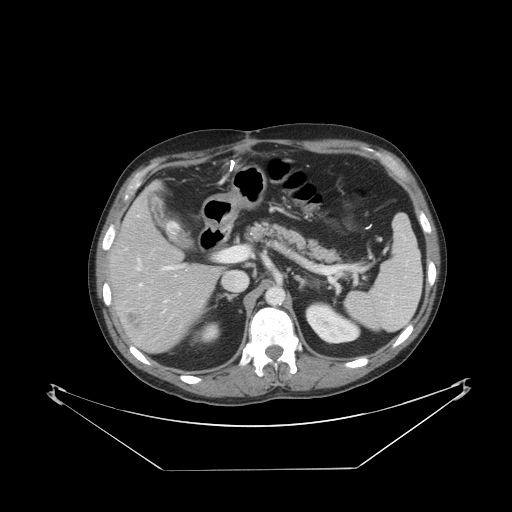

CT scan slice | Liver
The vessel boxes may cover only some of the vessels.
Liver tumor: {"x1": 125, "y1": 311, "x2": 141, "y2": 328}.
Hepatic vessel: {"x1": 125, "y1": 247, "x2": 127, "y2": 249}, {"x1": 162, "y1": 309, "x2": 165, "y2": 312}, {"x1": 178, "y1": 293, "x2": 180, "y2": 294}, {"x1": 164, "y1": 299, "x2": 167, "y2": 302}, {"x1": 137, "y1": 215, "x2": 139, "y2": 217}, {"x1": 136, "y1": 258, "x2": 142, "y2": 270}, {"x1": 161, "y1": 264, "x2": 185, "y2": 269}, {"x1": 160, "y1": 313, "x2": 161, "y2": 315}, {"x1": 139, "y1": 283, "x2": 142, "y2": 287}.